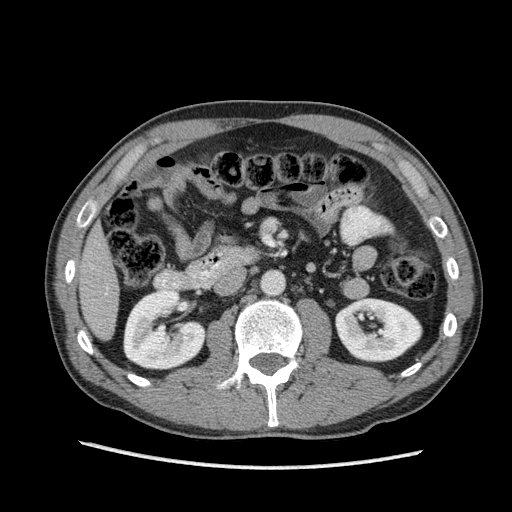 CT image.

The liver appears at bbox(74, 222, 119, 340). 2 kidney regions appear at bbox(336, 299, 420, 360); bbox(124, 290, 204, 368).